CT slice. Liver.

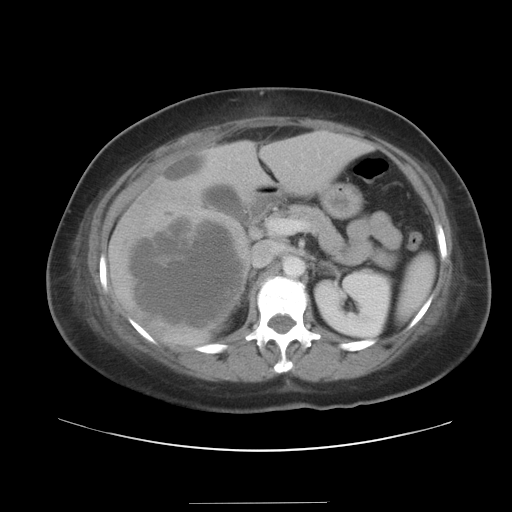 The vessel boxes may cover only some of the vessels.
Liver tumor: region(130, 222, 244, 329).